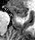 MRI slice | Medial temporal lobe | 35x40

<segmentation>
  <anterior_hippocampus>(10, 5, 27, 18)</anterior_hippocampus>
</segmentation>